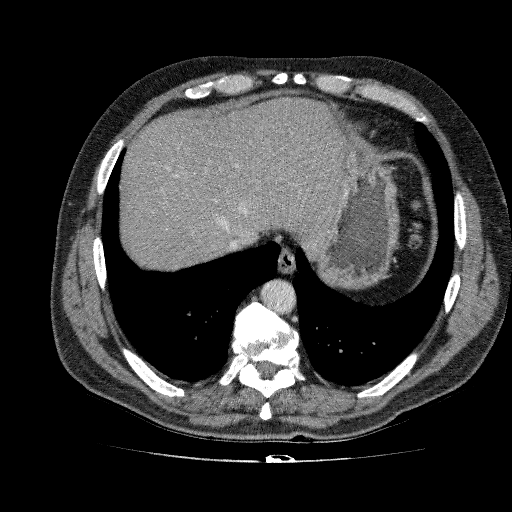 Liver. CT.
Liver: x1=119 y1=96 x2=341 y2=271.